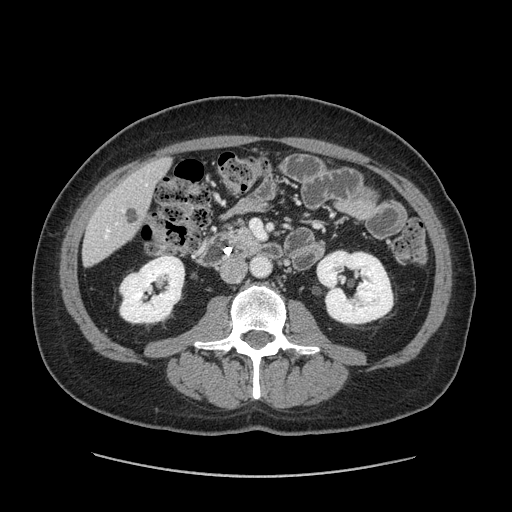 CT scan slice.
The pancreas appears at (left=230, top=229, right=257, bottom=250).